FLAIR MR image.
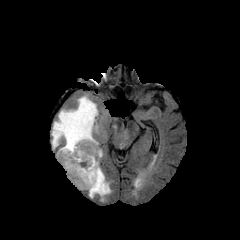
T1-weighted MR image.
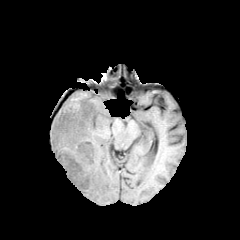
Post-contrast T1-weighted magnetic resonance.
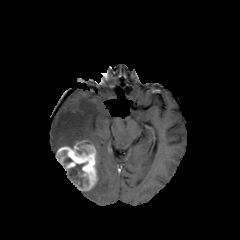
T2-weighted MR.
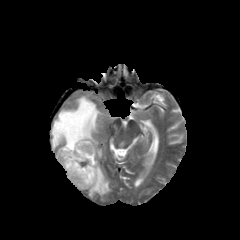
Head | 240x240
Enhancing tumor — [56,140,98,190].
Edema — [51,95,111,201].
Non-enhancing tumor core — [69,162,86,184].